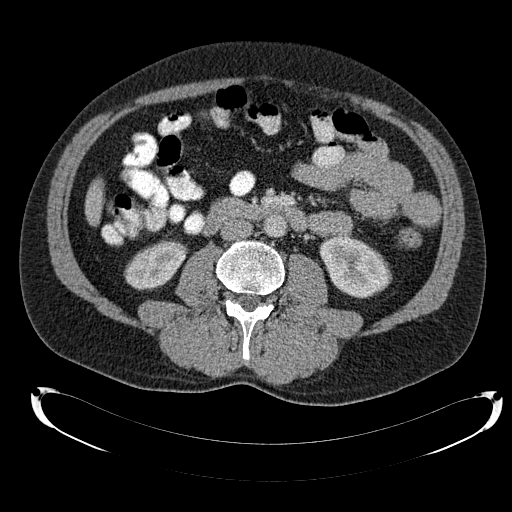

Image size 512x512, CT scan slice

<segmentation>
  <liver>region(86, 184, 102, 223)</liver>
  <kidney>region(320, 234, 389, 297); region(126, 242, 184, 288)</kidney>
</segmentation>